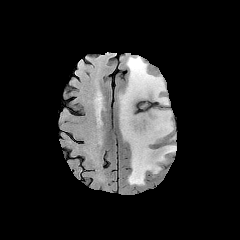
FLAIR MR.
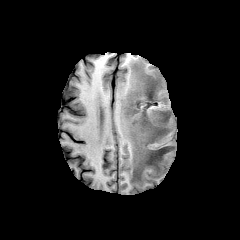
Same slice, T1-weighted MRI.
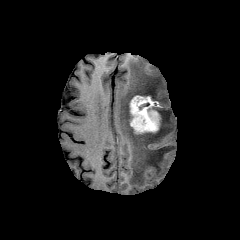
Post-contrast T1-weighted MRI.
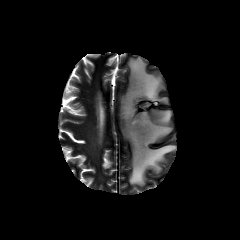
Same slice, T2-weighted magnetic resonance.
Head. 240x240.
4 non-enhancing tumor core regions appear at box(136, 80, 158, 116); box(142, 112, 166, 138); box(127, 95, 137, 135); box(144, 153, 161, 165). The edema is at box(120, 56, 175, 185). The enhancing tumor appears at box(130, 95, 159, 133).